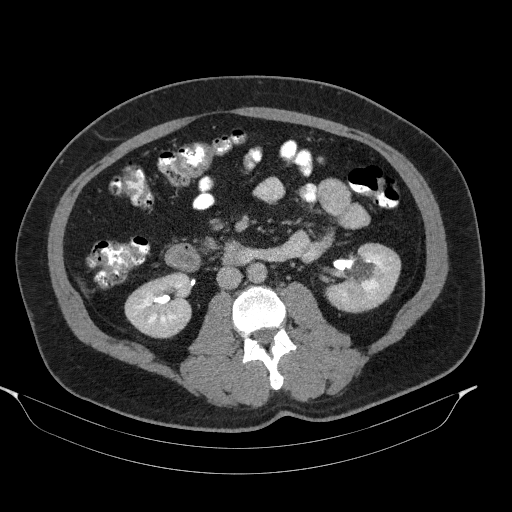 512x512 | CT image

Annotated regions:
- pancreas: [202,237,218,252]